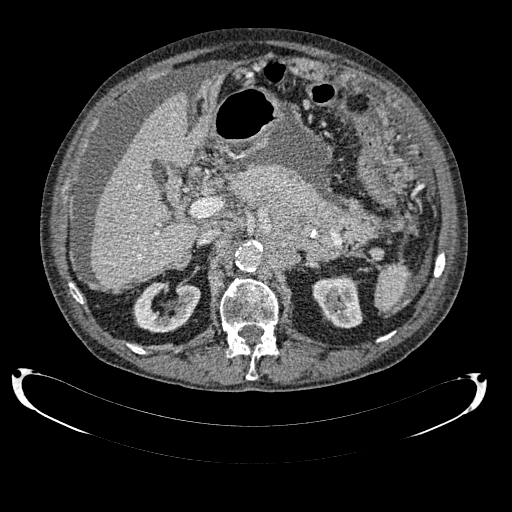

CT scan slice
2 kidney regions are located at region(313, 277, 361, 327); region(134, 283, 200, 332). 2 liver regions are located at region(91, 91, 207, 289); region(210, 81, 218, 99).